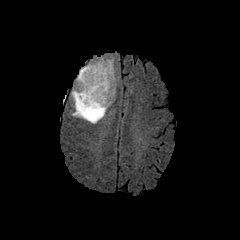
FLAIR MR image.
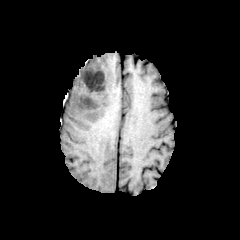
T1-weighted MR of the same slice.
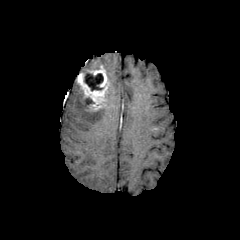
Same slice, post-contrast T1-weighted MR image.
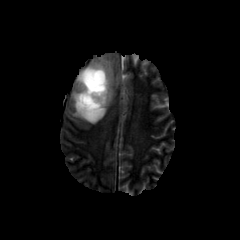
T2-weighted MR image.
Head | 240x240
The edema is bounded by x1=70 y1=59 x2=113 y2=124. The enhancing tumor appears at x1=76 y1=61 x2=109 y2=112. 2 non-enhancing tumor core regions are bounded by x1=85 y1=73 x2=103 y2=90, x1=82 y1=98 x2=92 y2=106.